CT slice, Slice 79 of 605
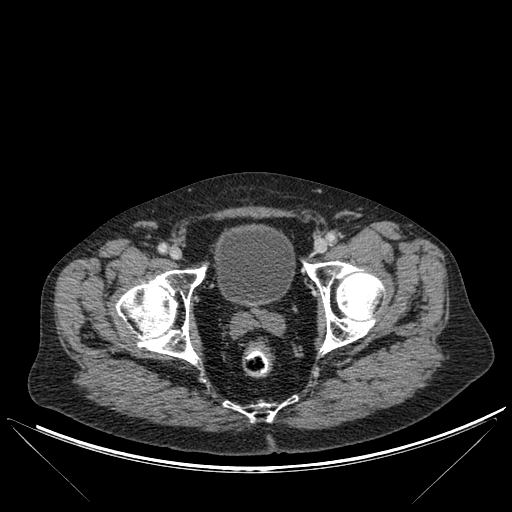 The urinary bladder is bounded by 214 223 295 304. 3 bone regions are bounded by 116 266 206 364, 304 261 382 353, 223 401 285 420.